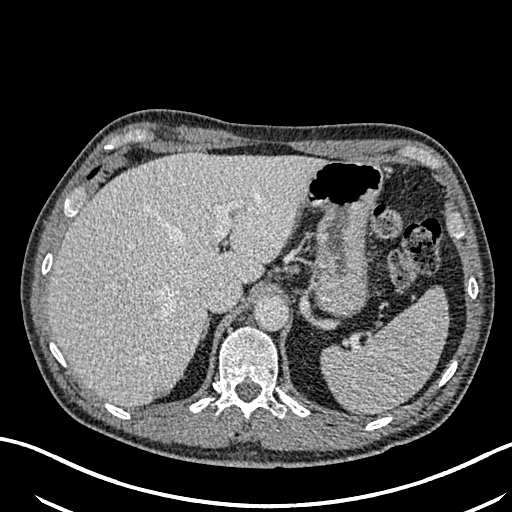
CT scan slice | 512x512

The liver is at left=48, top=154, right=326, bottom=406. 2 hepatic lesion regions are bounded by left=150, top=386, right=169, bottom=399; left=118, top=280, right=126, bottom=295.